Field of view 330 mm wide, 2.50 mm slice spacing; CT slice; 512x512 px; Slice index 54 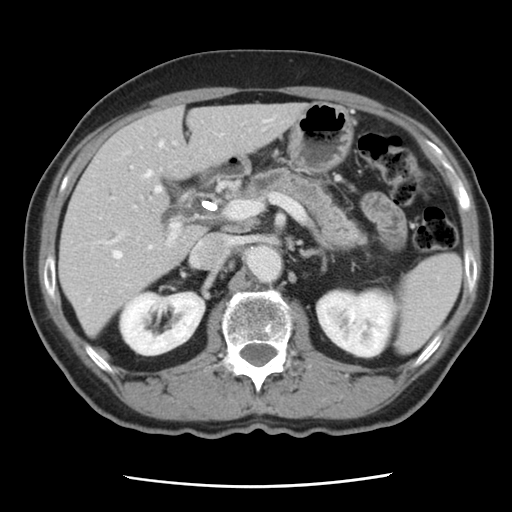 - pancreatic tumor: [240,218,260,225]
- pancreas: [245,168,367,248]